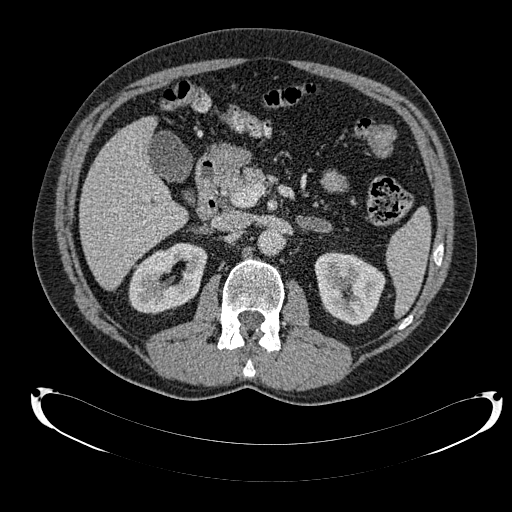
CT slice. The liver is bounded by box(79, 118, 187, 289). 2 kidney regions are bounded by box(129, 243, 206, 312); box(315, 253, 384, 324).